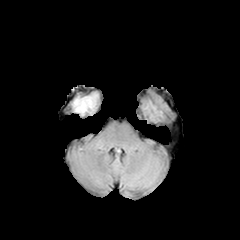
FLAIR MRI.
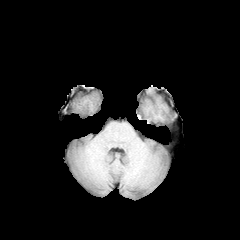
Same slice, T1-weighted MR.
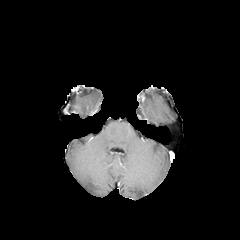
Post-contrast T1-weighted MR.
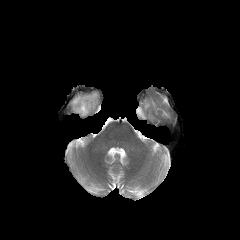
T2-weighted magnetic resonance of the same slice.
Brain
Annotated regions:
- edema: 72 92 98 115